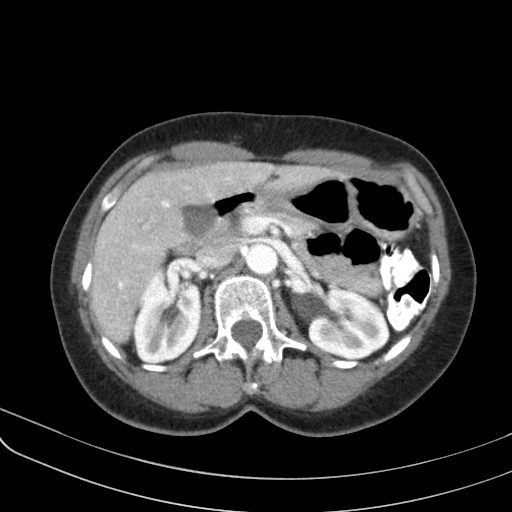

Computed tomography
The pancreas lies within (267,212,315,237).